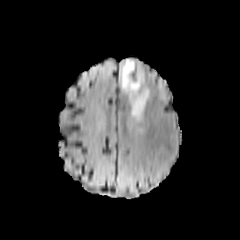
FLAIR magnetic resonance.
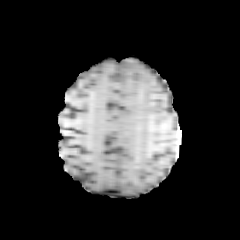
Same slice, T1-weighted magnetic resonance.
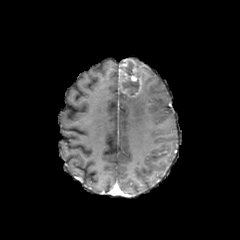
Same slice, post-contrast T1-weighted MR.
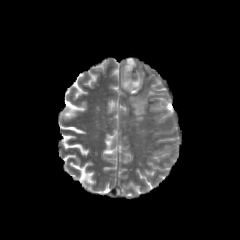
T2-weighted MR image.
Findings:
• non-enhancing tumor core: bbox(122, 78, 139, 96); bbox(124, 61, 134, 76)
• enhancing tumor: bbox(119, 58, 141, 94)
• edema: bbox(129, 87, 151, 118); bbox(139, 67, 146, 86)